Slice 48 of 155; Head
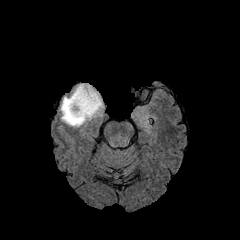
FLAIR MRI.
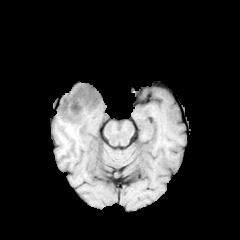
T1-weighted MR of the same slice.
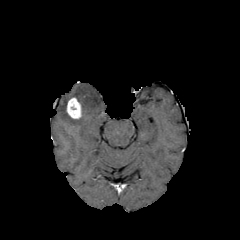
Post-contrast T1-weighted MR image of the same slice.
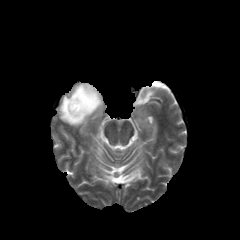
T2-weighted magnetic resonance of the same slice.
edema: l=59, t=83, r=103, b=127 | enhancing tumor: l=67, t=98, r=82, b=119